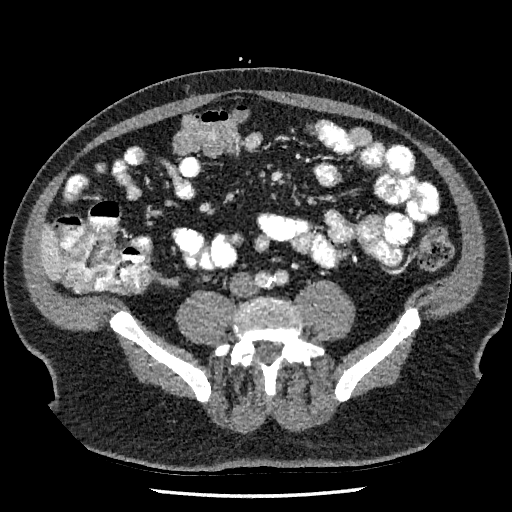 CT slice

{
  "liver": [
    "region(41, 227, 62, 280)"
  ]
}